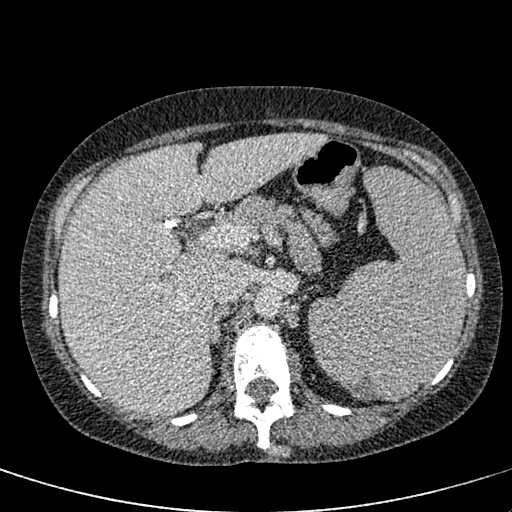
512x512 | CT slice

Liver at {"x1": 59, "y1": 134, "x2": 325, "y2": 415}.